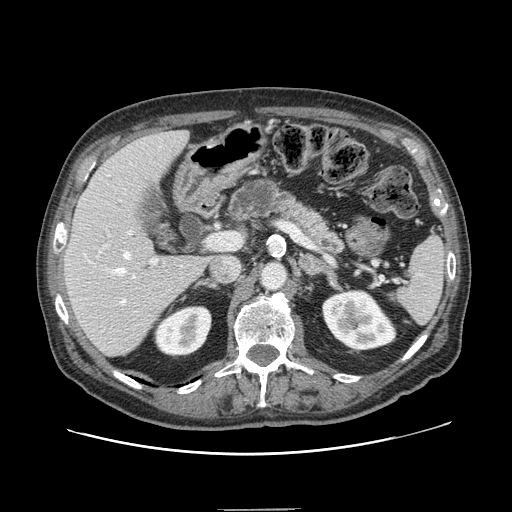

Computed tomography

The pancreas appears at bbox=[227, 176, 344, 254].